Computed tomography. Field of view 411 mm wide, 0.80 mm slice spacing.

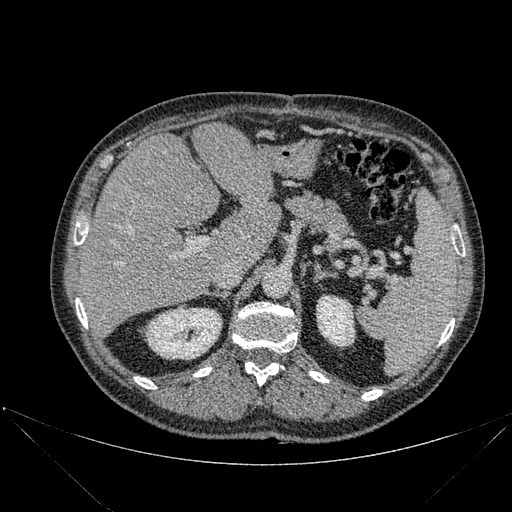
Segmented structures:
• kidney: 146,307,221,359; 316,296,354,346
• bone: 245,362,283,385; 134,377,156,389; 75,298,87,328; 309,371,328,382; 232,302,297,352; 74,222,87,244; 438,319,454,345; 452,238,464,256; 362,389,382,400; 193,367,211,376
• liver: 77,133,222,337; 192,123,280,271